Abdomen. CT. 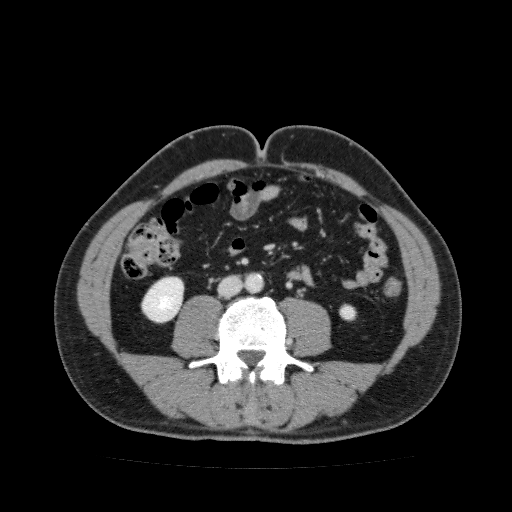 <segmentation>
  <kidney>340 306 354 318, 142 277 183 322</kidney>
</segmentation>